Image size 240x240 | Head
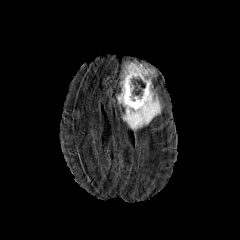
FLAIR MR.
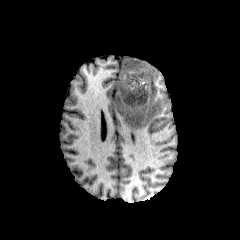
T1-weighted MR.
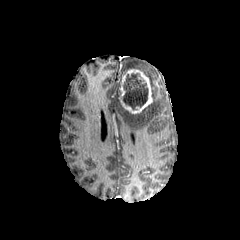
Post-contrast T1-weighted MRI of the same slice.
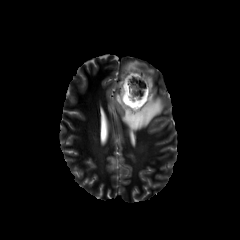
T2-weighted MRI of the same slice.
Non-enhancing tumor core = (left=122, top=72, right=148, bottom=110).
Edema = (left=122, top=94, right=163, bottom=132), (left=123, top=61, right=144, bottom=71).
Enhancing tumor = (left=118, top=69, right=153, bottom=113).